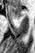
Image size 35x53 | Magnetic resonance | Medial temporal lobe
The anterior hippocampus is bounded by x1=8, y1=6, x2=23, y2=19.